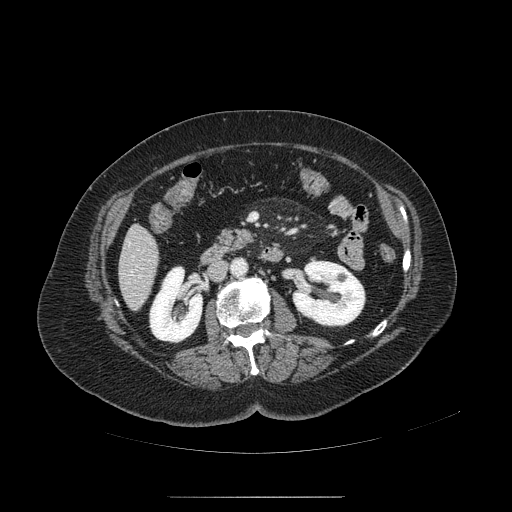
CT image | Image size 512x512

The pancreas is at x1=217 y1=226 x2=255 y2=249.